Brain. 240x240.
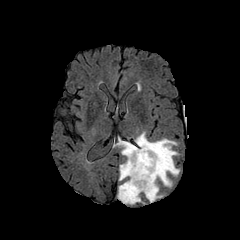
FLAIR MR image.
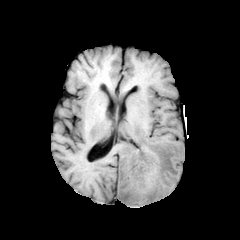
Same slice, T1-weighted MRI.
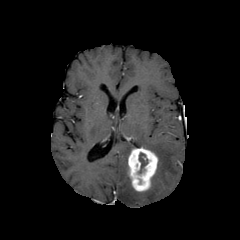
Post-contrast T1-weighted MRI.
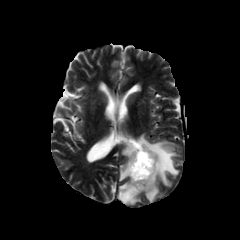
T2-weighted MRI.
Enhancing tumor: bounding box 127 146 158 192.
Edema: bounding box 135 132 179 202, 113 137 134 158, 117 160 144 204.